Medial temporal lobe | MR
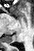
Posterior hippocampus at <box>6,35,14,42</box>.